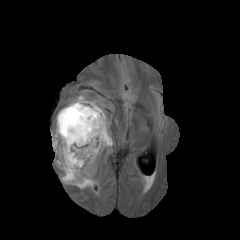
FLAIR MRI.
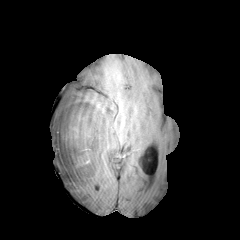
T1-weighted magnetic resonance.
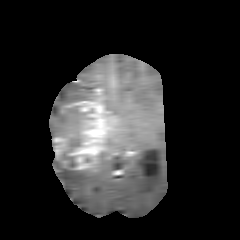
Post-contrast T1-weighted MR image.
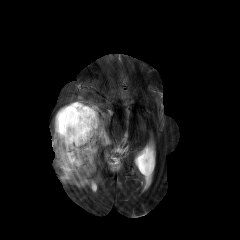
Same slice, T2-weighted MR image.
Segmented structures:
• non-enhancing tumor core: [x1=69, y1=139, x2=79, y2=150], [x1=56, y1=151, x2=76, y2=170], [x1=53, y1=108, x2=78, y2=137]
• enhancing tumor: [x1=53, y1=101, x2=107, y2=169]
• edema: [x1=52, y1=90, x2=89, y2=128], [x1=92, y1=99, x2=105, y2=106], [x1=108, y1=131, x2=112, y2=146], [x1=54, y1=156, x2=98, y2=188]